Cardiac; MR image; Slice 45 of 122

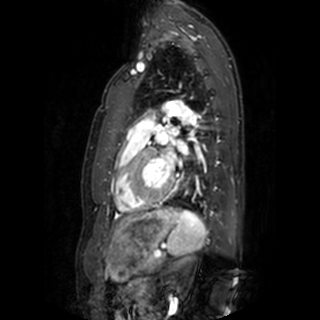 Left atrium — l=159, t=150, r=175, b=173; l=156, t=133, r=166, b=143; l=177, t=140, r=188, b=153; l=168, t=127, r=178, b=135.